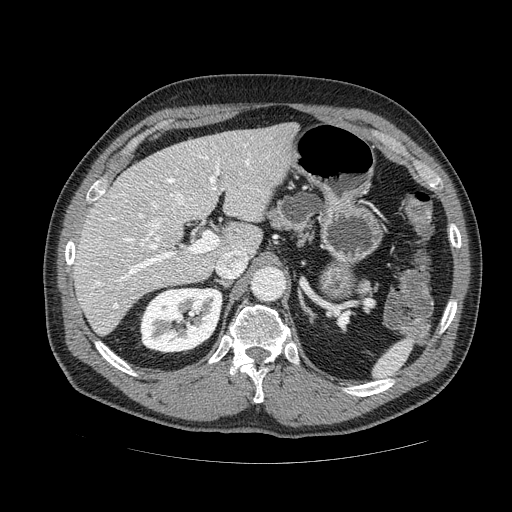

CT scan slice

Annotated regions:
• pancreas: 265:190:325:249
• pancreatic tumor: 280:193:321:224